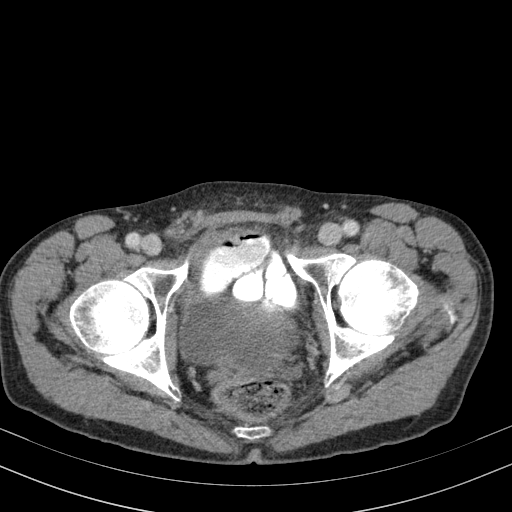
Pelvis. Computed tomography.
{
  "urinary_bladder": [
    "<box>174,288,287,375</box>",
    "<box>191,234,218,261</box>"
  ]
}